FLAIR MR.
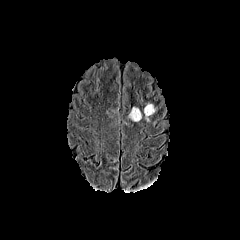
T1-weighted MRI.
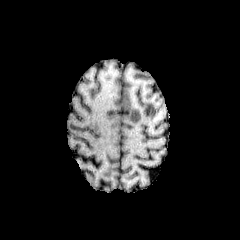
Post-contrast T1-weighted MRI.
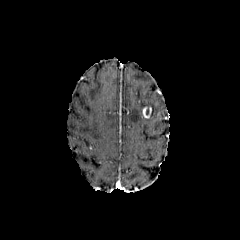
T2-weighted MR.
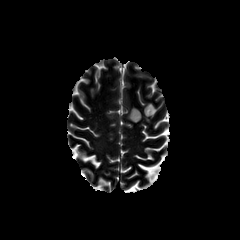
The non-enhancing tumor core appears at <bbox>145, 105, 154, 119</bbox>. The enhancing tumor is located at <bbox>143, 106, 151, 118</bbox>. The edema is bounded by <bbox>129, 107, 142, 121</bbox>.